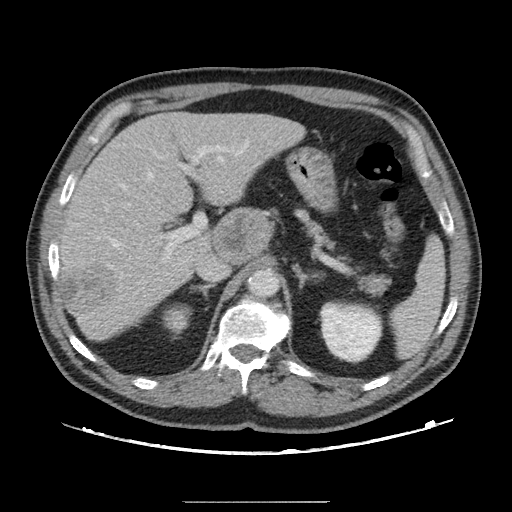
Computed tomography, 512x512 px

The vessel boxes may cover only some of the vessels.
liver tumor: 61:264:115:314 | hepatic vessel: 156:271:159:273, 148:149:168:158, 163:231:177:261, 109:238:121:248, 165:273:168:274, 137:224:140:228, 158:278:160:279, 218:157:222:160, 148:172:152:179, 193:141:248:160, 178:163:188:173, 139:278:146:289